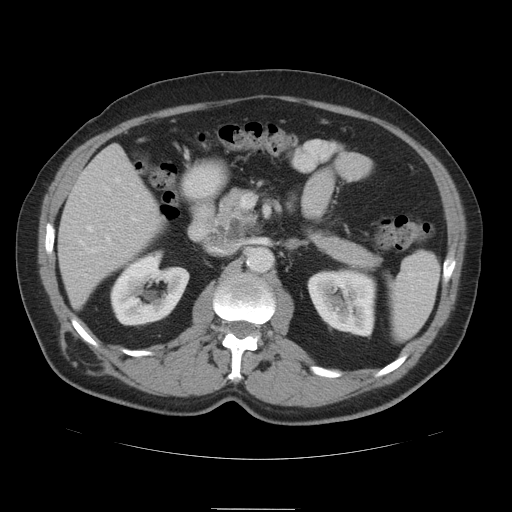 CT scan slice. 512x512 px.
Pancreas: bbox=[210, 188, 261, 244]; bbox=[308, 227, 382, 272].
Pancreatic tumor: bbox=[228, 219, 255, 239].